FLAIR MR image.
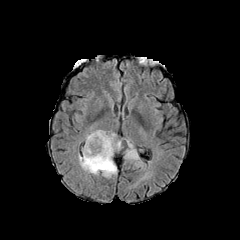
T1-weighted MR image.
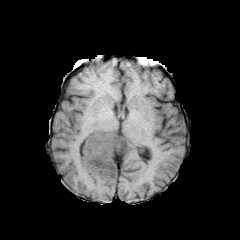
Post-contrast T1-weighted MR image.
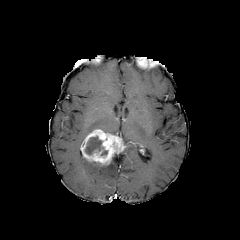
T2-weighted magnetic resonance.
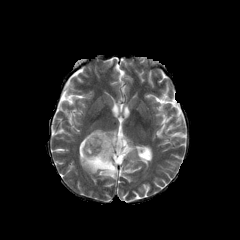
240x240 px
{"edema": [{"x1": 78, "y1": 155, "x2": 117, "y2": 178}, {"x1": 124, "y1": 139, "x2": 141, "y2": 164}], "enhancing_tumor": [{"x1": 80, "y1": 129, "x2": 125, "y2": 166}], "non-enhancing_tumor_core": [{"x1": 86, "y1": 137, "x2": 101, "y2": 154}]}